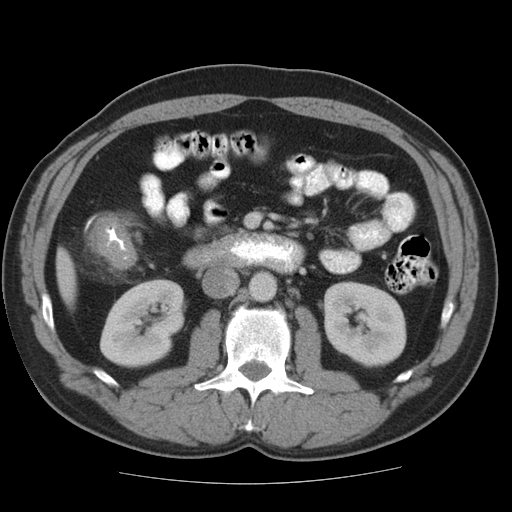

Computed tomography

Colon tumor: bounding box <bbox>93, 214, 134, 268</bbox>.